Computed tomography, Image size 512x512, Image width 351 mm 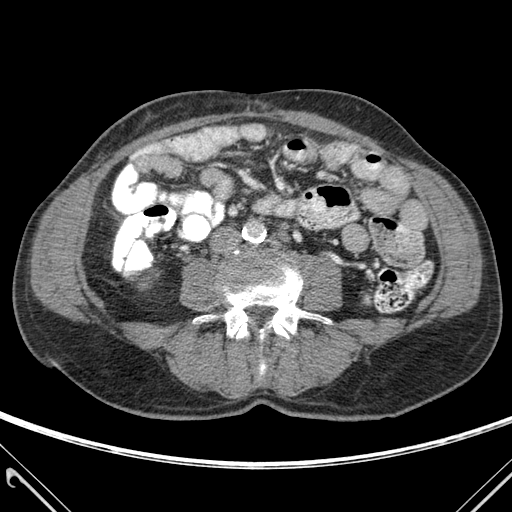

Bone: bounding box (x1=223, y1=260, x2=330, y2=338), (x1=194, y1=315, x2=214, y2=320), (x1=260, y1=361, x2=265, y2=374).